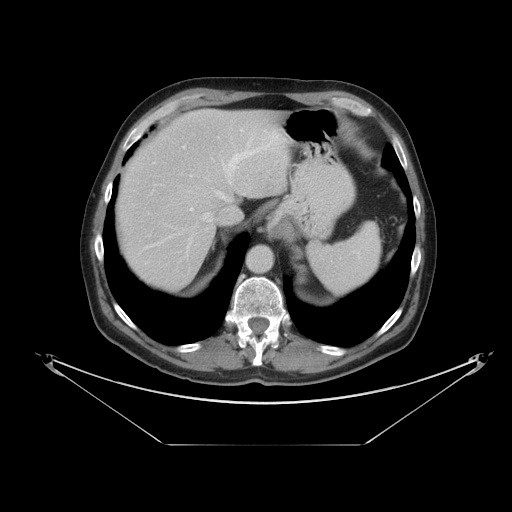 CT scan slice | Abdomen

Spleen = 308:222:381:294.